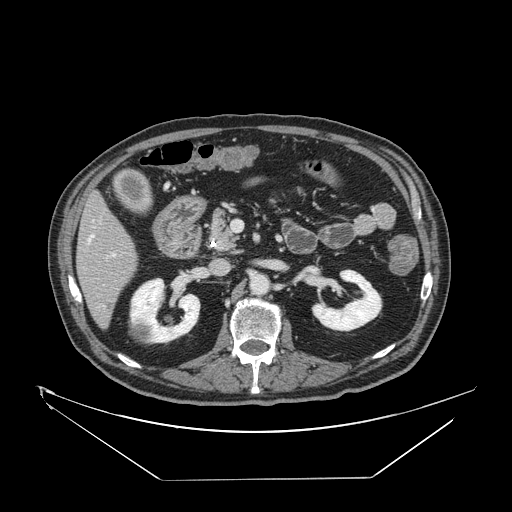 512x512 px; CT image
Pancreatic tumor at <bbox>209, 234, 227, 249</bbox>.
Pancreas at <bbox>203, 207, 241, 254</bbox>.